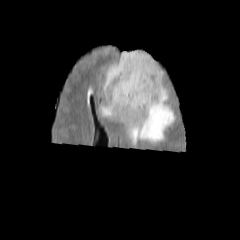
FLAIR magnetic resonance.
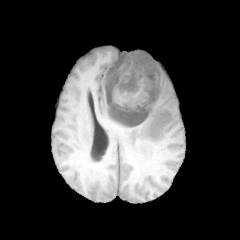
T1-weighted MRI.
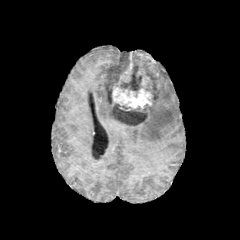
Post-contrast T1-weighted MR.
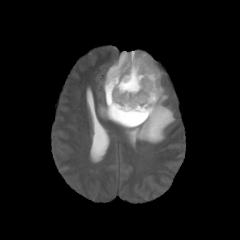
T2-weighted magnetic resonance.
240x240 px
non-enhancing tumor core: <box>104,50,162,125</box>, <box>105,52,130,83</box> | enhancing tumor: <box>112,75,153,110</box>, <box>117,52,133,85</box> | edema: <box>99,59,174,148</box>